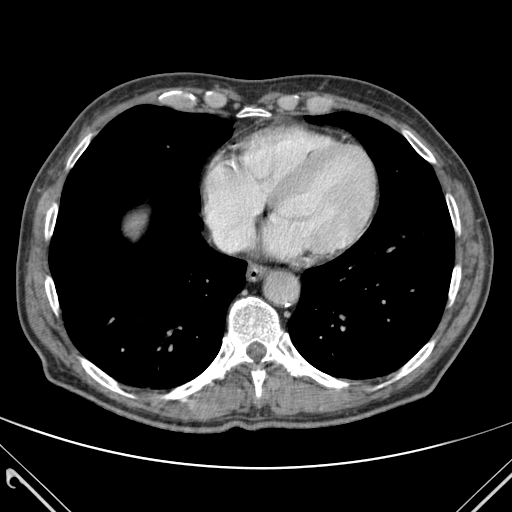 512x512 px | CT | Chest
lung: [x1=288, y1=112, x2=454, y2=378], [x1=49, y1=105, x2=246, y2=388] | bone: [x1=404, y1=131, x2=434, y2=162], [x1=45, y1=275, x2=57, y2=314], [x1=237, y1=108, x2=270, y2=116], [x1=164, y1=297, x2=347, y2=398], [x1=252, y1=370, x2=264, y2=396], [x1=45, y1=202, x2=57, y2=238], [x1=447, y1=196, x2=459, y2=230], [x1=82, y1=359, x2=128, y2=395], [x1=449, y1=267, x2=460, y2=302], [x1=67, y1=136, x2=89, y2=165], [x1=397, y1=342, x2=433, y2=378]